CT slice. 512x512 px. Slice 379 of 771.
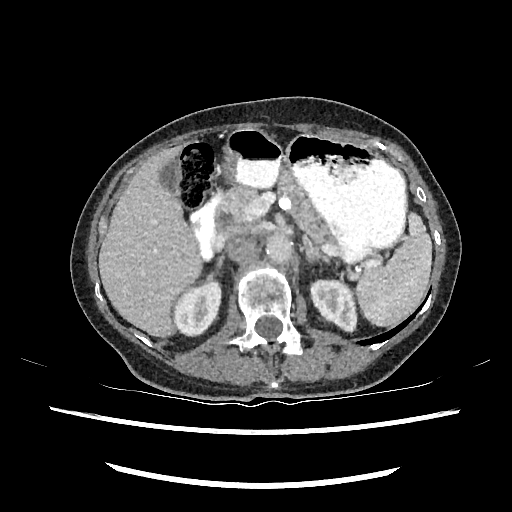 <segmentation>
  <kidney>box(175, 283, 219, 334); box(311, 281, 355, 329)</kidney>
  <liver>box(99, 148, 201, 335)</liver>
</segmentation>